CT slice, Slice 71 of 144, Liver 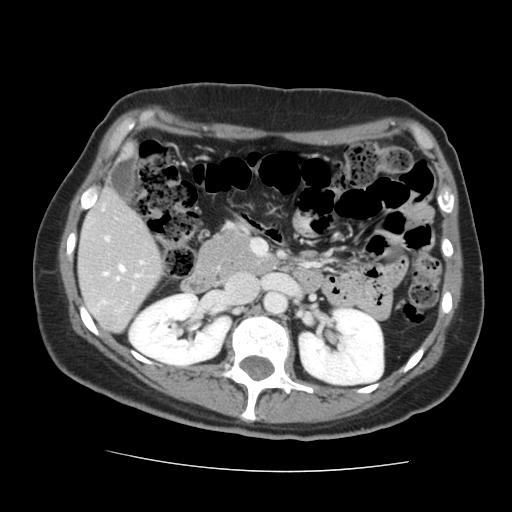

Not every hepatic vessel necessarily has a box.
7 hepatic vessel regions are located at bbox(116, 277, 118, 279); bbox(103, 273, 107, 275); bbox(140, 261, 142, 264); bbox(132, 287, 133, 289); bbox(105, 237, 108, 241); bbox(135, 275, 139, 276); bbox(119, 266, 123, 271).